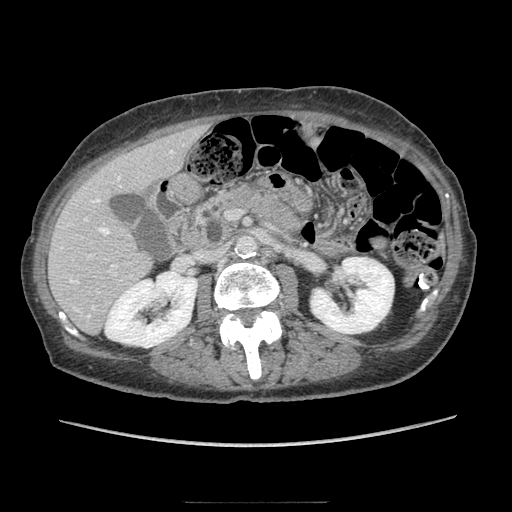
CT slice, Abdomen
The pancreas is bounded by [194,183,308,247].